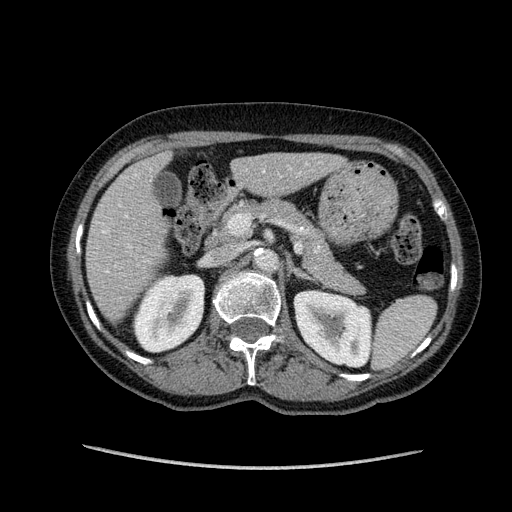
CT | Image size 512x512
2 liver regions appear at bbox(87, 157, 166, 310); bbox(235, 152, 334, 193). 2 kidney regions are bounded by bbox(294, 291, 370, 366); bbox(135, 275, 203, 351).